CT image, Liver
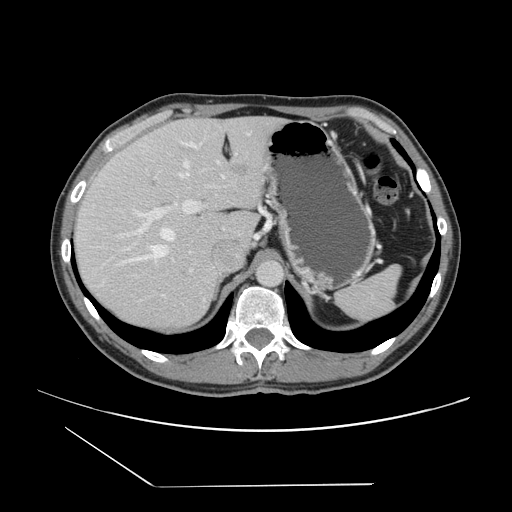 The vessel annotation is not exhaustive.
[15/20] hepatic vessel: (99,283,103,285), (162,207,168,211), (138,233,140,234), (198,203,202,209), (162,295,165,296), (125,233,129,235), (184,161,188,168), (132,232,136,233), (179,170,188,177), (247,133,249,134), (210,186,219,187), (124,260,128,261), (145,169,146,171), (154,177,156,178), (125,247,130,249) | liver tumor: (231,162,247,177)